Image width 240 mm | Slice 104 of 155
FLAIR MR.
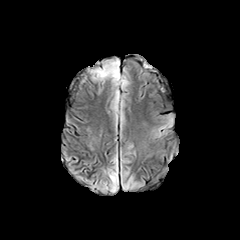
T1-weighted MRI.
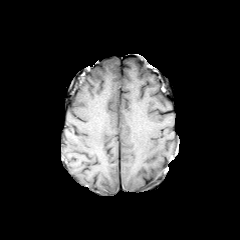
Post-contrast T1-weighted MRI.
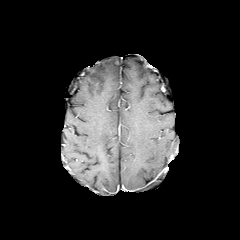
T2-weighted MR.
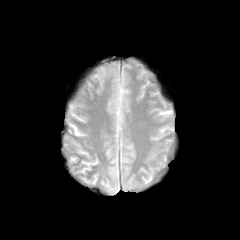
edema:
  - l=110, t=167, r=117, b=190